FLAIR magnetic resonance.
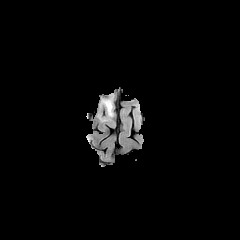
T1-weighted MR.
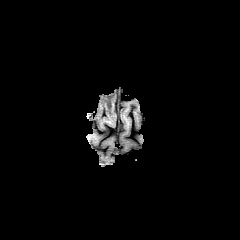
Post-contrast T1-weighted magnetic resonance.
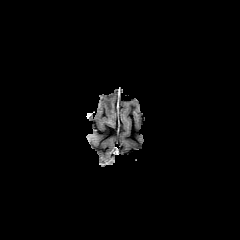
T2-weighted magnetic resonance.
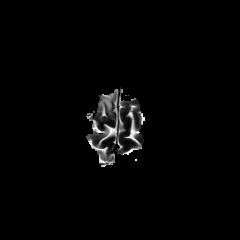
Head.
The edema appears at l=98, t=94, r=114, b=121.